512x512 px. CT.

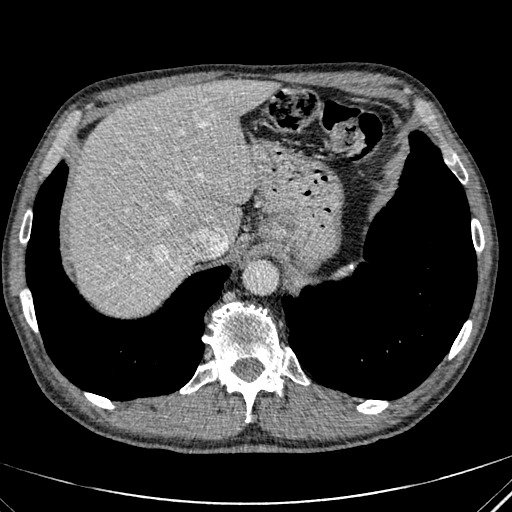
liver: (70, 79, 277, 314)